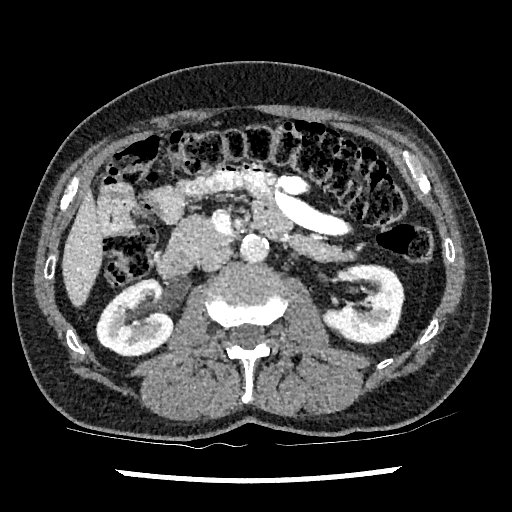 CT image, Abdomen

kidney:
  - x1=97, y1=280, x2=172, y2=354
  - x1=326, y1=266, x2=402, y2=342
liver:
  - x1=64, y1=194, x2=102, y2=305